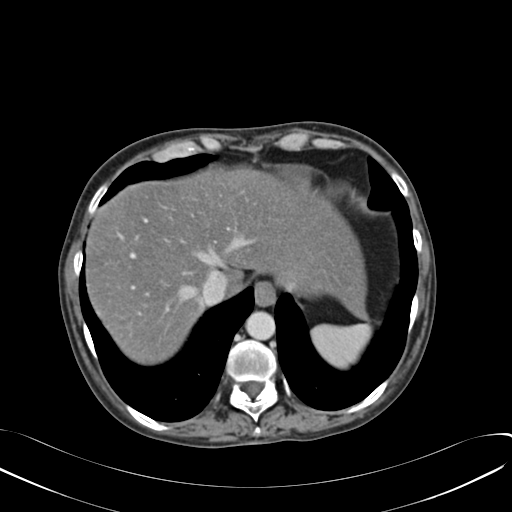 CT slice.
{"liver": ["(86,170,364,364)"]}